CT. Abdomen.

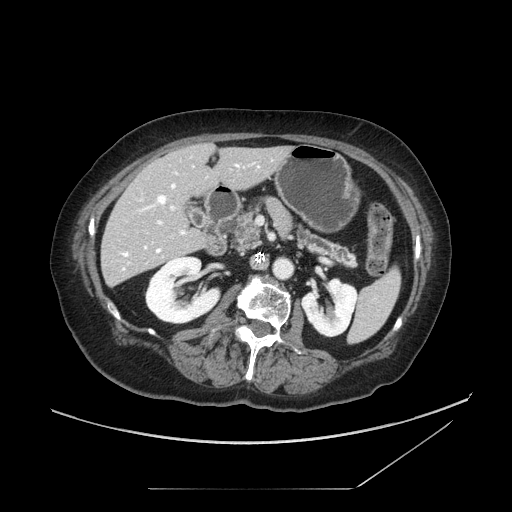

The pancreatic tumor appears at region(237, 223, 259, 244). 3 pancreas regions are located at region(221, 201, 260, 239); region(296, 226, 357, 267); region(241, 232, 260, 248).